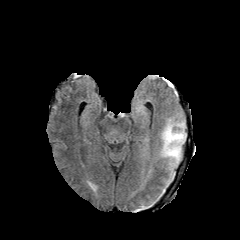
FLAIR MRI.
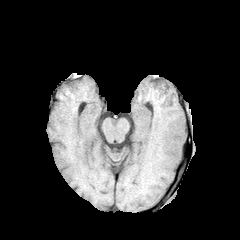
T1-weighted MRI.
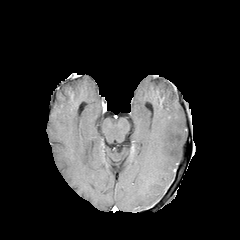
Post-contrast T1-weighted MRI.
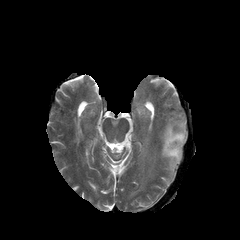
T2-weighted MRI of the same slice.
Head
Edema = region(162, 124, 185, 170).